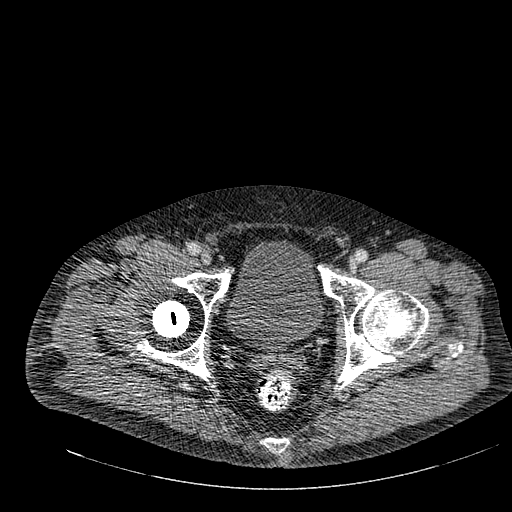

Computed tomography
Segmented structures:
• urinary bladder: (x1=226, y1=241, x2=323, y2=351)